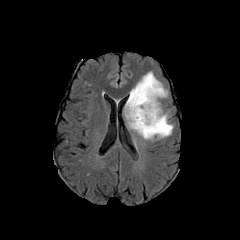
FLAIR magnetic resonance.
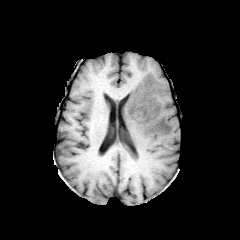
T1-weighted MR.
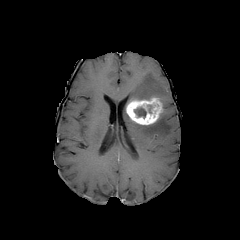
Same slice, post-contrast T1-weighted MR image.
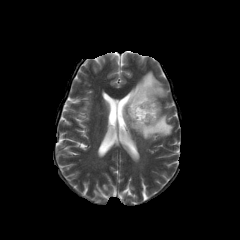
T2-weighted MRI.
Head
- enhancing tumor: 125, 97, 162, 124
- edema: 124, 109, 173, 139; 128, 71, 167, 100
- non-enhancing tumor core: 135, 108, 146, 117